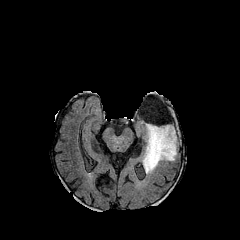
FLAIR magnetic resonance.
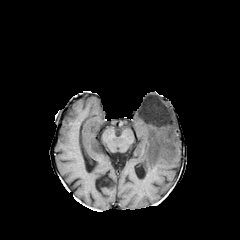
Same slice, T1-weighted magnetic resonance.
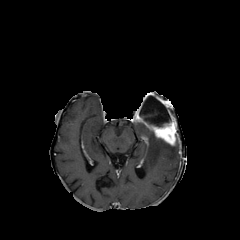
Same slice, post-contrast T1-weighted magnetic resonance.
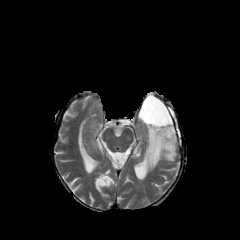
T2-weighted magnetic resonance.
{
  "edema": [
    "l=140, t=125, r=177, b=173"
  ],
  "enhancing_tumor": [
    "l=135, t=112, r=177, b=145"
  ],
  "non-enhancing_tumor_core": [
    "l=137, t=96, r=171, b=126",
    "l=168, t=134, r=180, b=147"
  ]
}